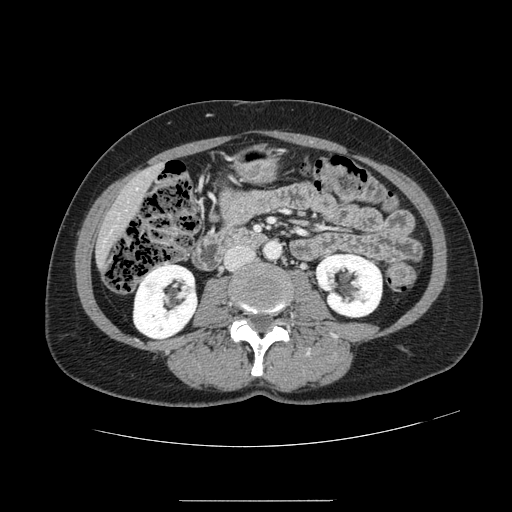 Abdomen; CT slice
Pancreas at {"x1": 215, "y1": 223, "x2": 266, "y2": 253}.